Brain | 240x240 px | Image width 240 mm | Slice 98/155
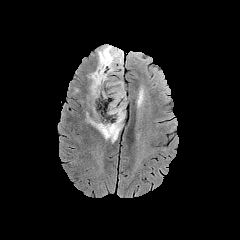
FLAIR magnetic resonance.
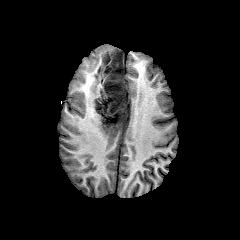
T1-weighted magnetic resonance.
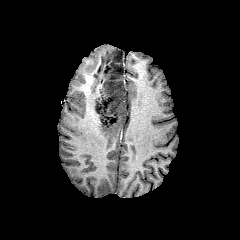
Same slice, post-contrast T1-weighted MR image.
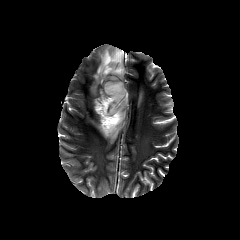
T2-weighted magnetic resonance.
edema: (x1=90, y1=72, x2=122, y2=97), (x1=96, y1=46, x2=123, y2=70), (x1=89, y1=106, x2=125, y2=142) | non-enhancing tumor core: (x1=91, y1=83, x2=102, y2=96), (x1=96, y1=82, x2=125, y2=128), (x1=95, y1=51, x2=121, y2=74)